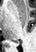 Medial temporal lobe; Magnetic resonance

Posterior hippocampus: bounding box box(13, 41, 16, 42).